Brain
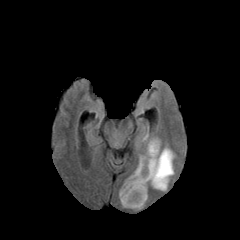
FLAIR MR image.
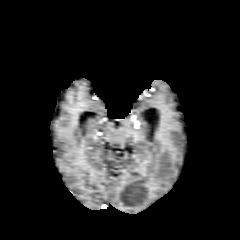
T1-weighted MRI.
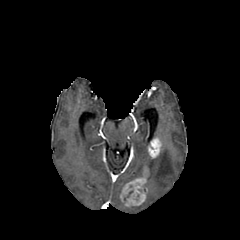
Same slice, post-contrast T1-weighted MR image.
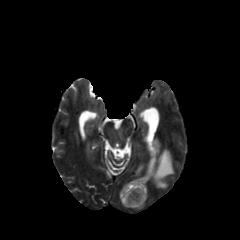
T2-weighted MRI.
enhancing_tumor:
  - 119,174,147,207
  - 147,138,161,158
edema:
  - 130,156,143,177
  - 147,148,174,190